Slice index 34. CT.
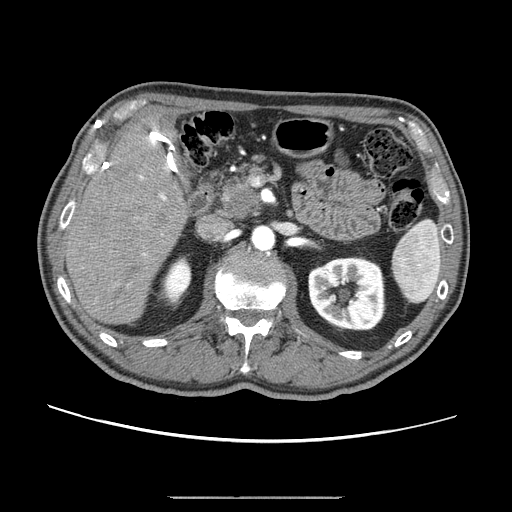 The pancreas is located at box(221, 162, 264, 210). The pancreatic tumor is located at box(226, 189, 258, 217).